Slice 27/44 | CT 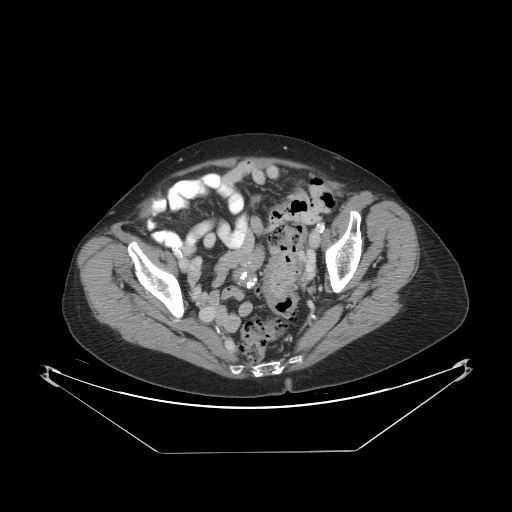
The colon tumor appears at [263, 237, 298, 313].